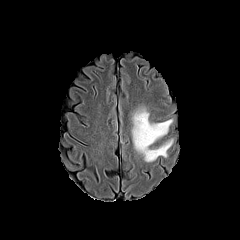
FLAIR MR image.
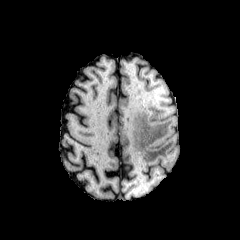
T1-weighted MR image of the same slice.
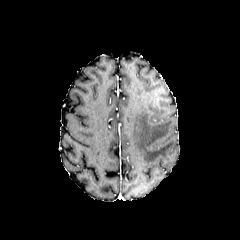
Post-contrast T1-weighted magnetic resonance.
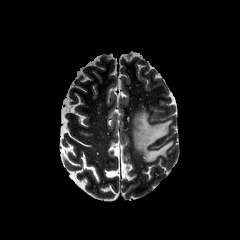
T2-weighted MR image.
240x240
The edema is at 132, 110, 172, 162.